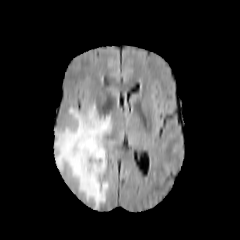
FLAIR MR image.
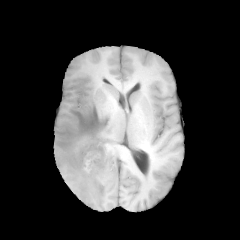
T1-weighted MR image.
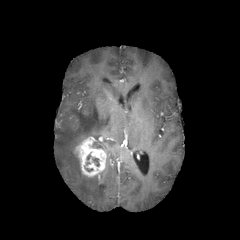
Post-contrast T1-weighted magnetic resonance of the same slice.
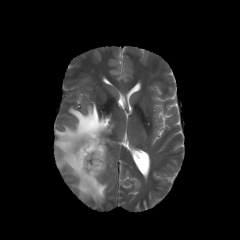
T2-weighted MR.
240x240 px | Head
The enhancing tumor is located at (75,137,106,177). The edema is located at (55,102,113,206). The non-enhancing tumor core appears at (86,155,100,166).